Slice 11/30; Image width 37 mm; MRI slice
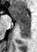 <segmentation>
  <anterior_hippocampus>[10,7,30,22]</anterior_hippocampus>
  <posterior_hippocampus>[17,23,30,37]</posterior_hippocampus>
</segmentation>